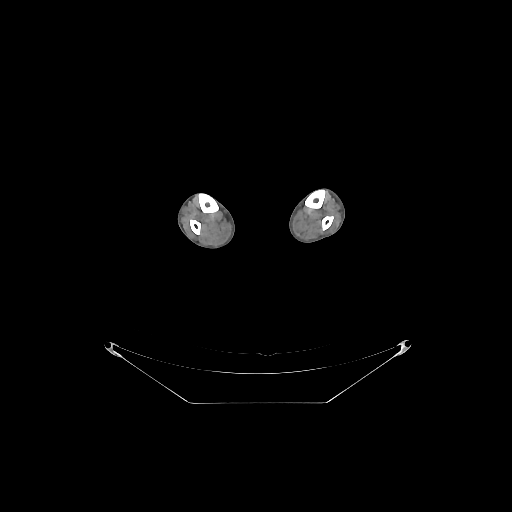

CT image. Image size 512x512.

Bone — (305, 190, 325, 209), (190, 219, 200, 234), (322, 216, 333, 230), (198, 193, 218, 213).